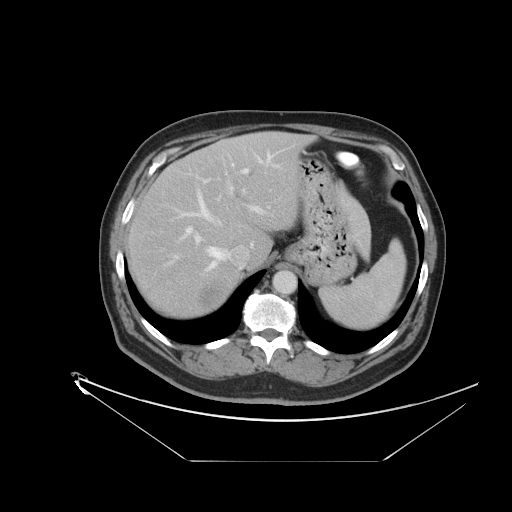 512x512. Computed tomography. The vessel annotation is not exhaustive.
{
  "hepatic_vessel": [
    {"x1": 202, "y1": 179, "x2": 208, "y2": 182},
    {"x1": 175, "y1": 256, "x2": 177, "y2": 257},
    {"x1": 272, "y1": 164, "x2": 279, "y2": 167},
    {"x1": 218, "y1": 222, "x2": 220, "y2": 224},
    {"x1": 230, "y1": 187, "x2": 232, "y2": 193},
    {"x1": 256, "y1": 156, "x2": 261, "y2": 162},
    {"x1": 242, "y1": 168, "x2": 248, "y2": 173},
    {"x1": 179, "y1": 191, "x2": 211, "y2": 219},
    {"x1": 182, "y1": 227, "x2": 192, "y2": 238},
    {"x1": 265, "y1": 152, "x2": 273, "y2": 165},
    {"x1": 195, "y1": 235, "x2": 201, "y2": 242},
    {"x1": 250, "y1": 206, "x2": 263, "y2": 213},
    {"x1": 206, "y1": 247, "x2": 230, "y2": 269}
  ],
  "liver_tumor": [
    {"x1": 199, "y1": 288, "x2": 220, "y2": 305}
  ]
}